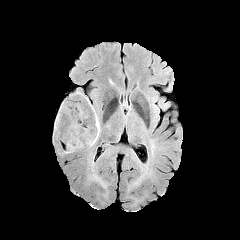
FLAIR MRI.
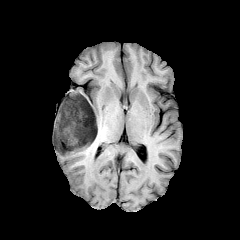
T1-weighted MR image.
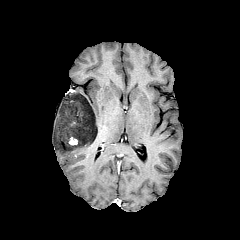
Same slice, post-contrast T1-weighted MR image.
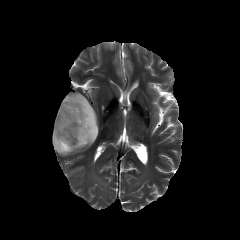
Same slice, T2-weighted MR.
Image size 240x240. Head.
Non-enhancing tumor core at x1=54 y1=94 x2=97 y2=150.
Enhancing tumor at x1=68 y1=136 x2=77 y2=144.
Edema at x1=94 y1=108 x2=98 y2=136, x1=53 y1=138 x2=90 y2=154.